MRI; Slice 20/37; Medial temporal lobe

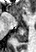

The posterior hippocampus lies within region(13, 27, 27, 42). The anterior hippocampus appears at region(15, 16, 16, 19).